CT scan slice

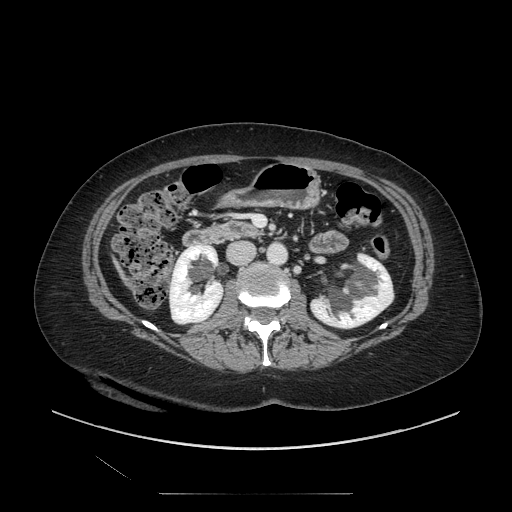

pancreas: 205 221 263 242